Slice 108/155
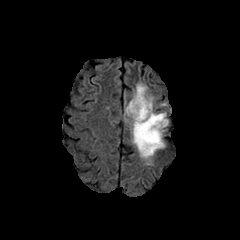
FLAIR magnetic resonance.
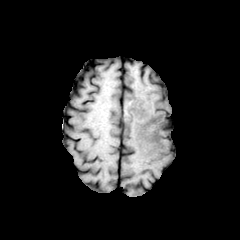
T1-weighted MRI.
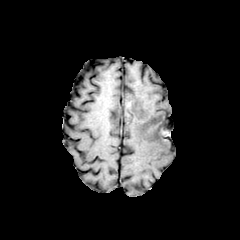
Post-contrast T1-weighted MRI.
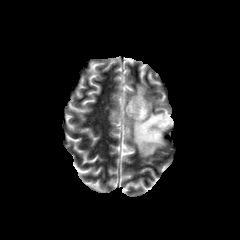
T2-weighted MRI of the same slice.
edema: rect(124, 83, 170, 164) | non-enhancing tumor core: rect(142, 115, 168, 141)